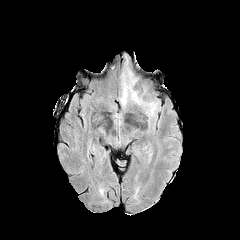
FLAIR magnetic resonance.
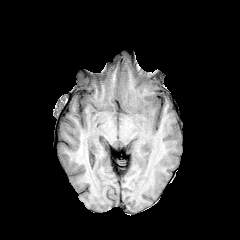
Same slice, T1-weighted MR image.
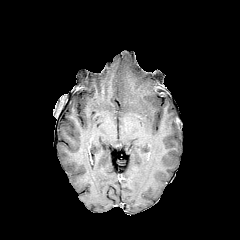
Post-contrast T1-weighted MR.
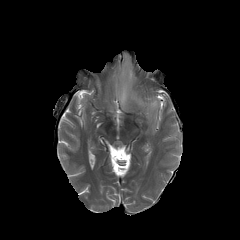
Same slice, T2-weighted MR image.
edema:
  - [119,59,158,124]